CT
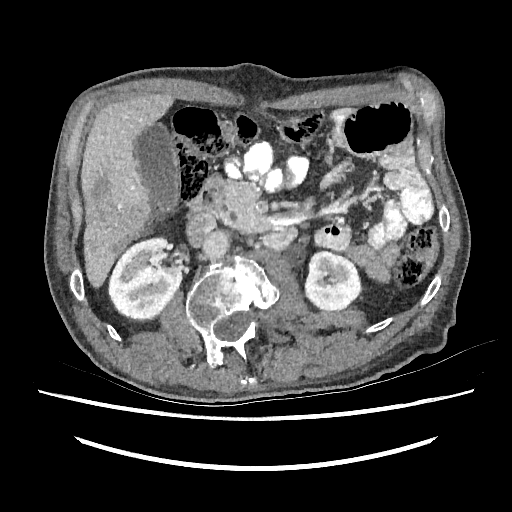
Annotated regions:
- kidney: 109:239:181:318, 305:252:360:310
- liver: 81:94:172:287
- hepatic lesion: 91:241:98:251, 88:172:145:253